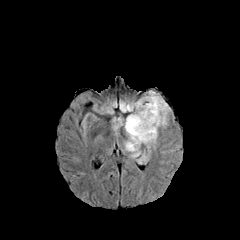
FLAIR MR.
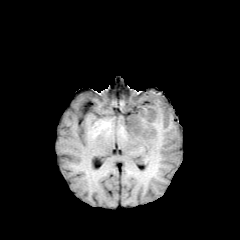
T1-weighted MRI of the same slice.
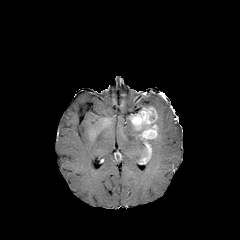
Post-contrast T1-weighted MRI.
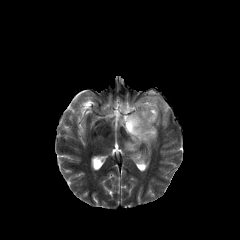
Same slice, T2-weighted MRI.
Head; 240x240 px
Edema — x1=112, y1=116, x2=145, y2=161; x1=119, y1=90, x2=172, y2=149.
Enhancing tumor — x1=139, y1=142, x2=151, y2=164; x1=141, y1=125, x2=157, y2=138; x1=130, y1=107, x2=154, y2=129.
Non-enhancing tumor core — x1=125, y1=110, x2=156, y2=145.